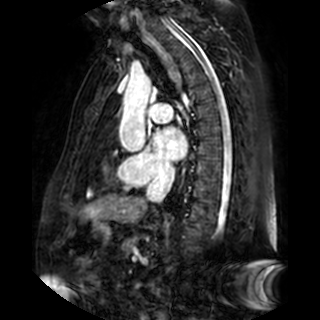

Magnetic resonance. Cardiac. 320x320 px.

The left atrium is at (x1=153, y1=127, x2=186, y2=161).